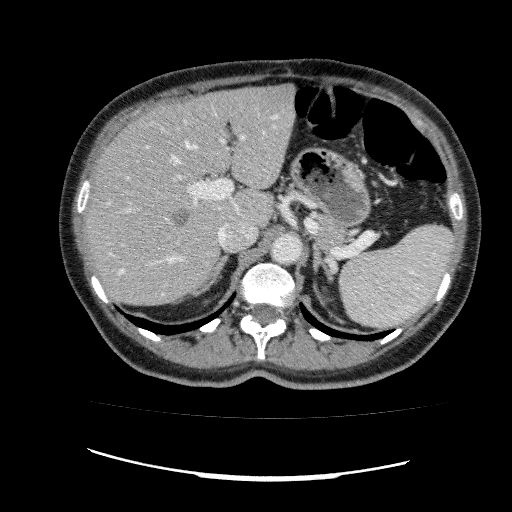
CT image, Abdomen
Findings:
• hepatic lesion: (171,207,189,227)
• liver: (83,83,295,305)